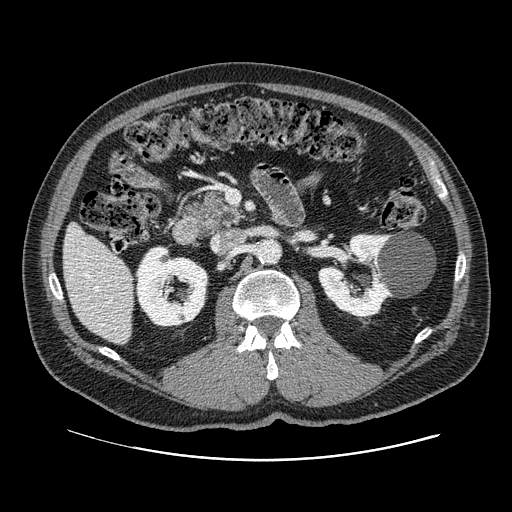

Abdomen, CT slice, 512x512 px
The pancreas is at region(181, 190, 246, 235).